FLAIR magnetic resonance.
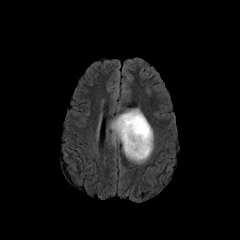
T1-weighted MR image.
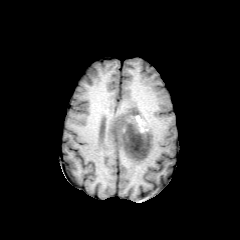
Post-contrast T1-weighted magnetic resonance.
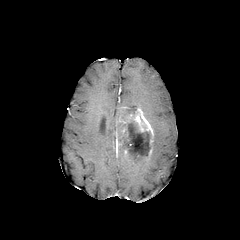
T2-weighted MR.
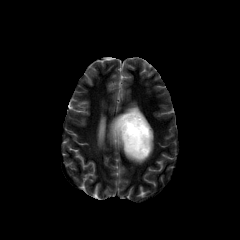
Head
non-enhancing_tumor_core:
  - [117,121,151,162]
  - [122,107,136,119]
enhancing_tumor:
  - [116,127,121,147]
  - [116,108,153,138]
edema:
  - [136,129,154,164]
  - [109,106,121,149]